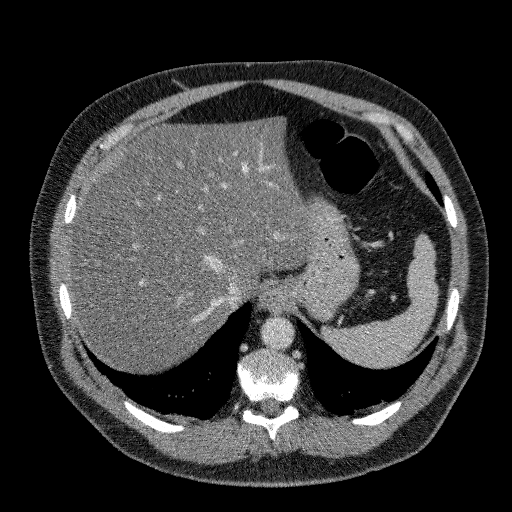
Computed tomography.

liver:
  - [x1=70, y1=117, x2=320, y2=372]